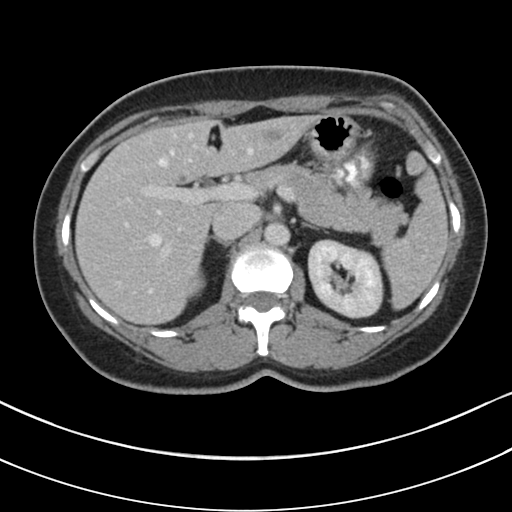 Computed tomography
Pancreas = [x1=243, y1=164, x2=407, y2=245].